CT scan slice. 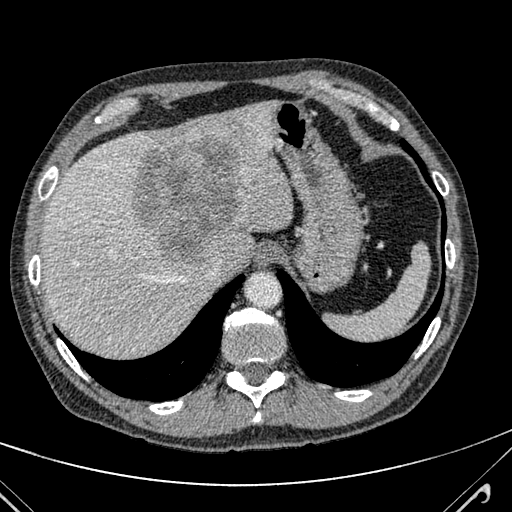 The liver appears at {"x1": 43, "y1": 99, "x2": 293, "y2": 355}. The hepatic lesion is located at {"x1": 132, "y1": 135, "x2": 246, "y2": 263}.